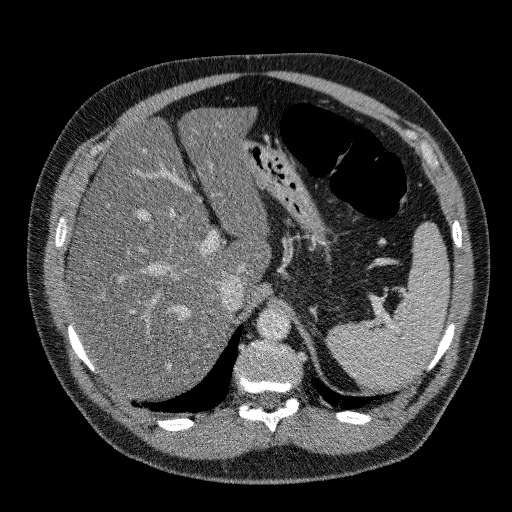 512x512; CT

The liver is at x1=67, y1=107, x2=270, y2=398.